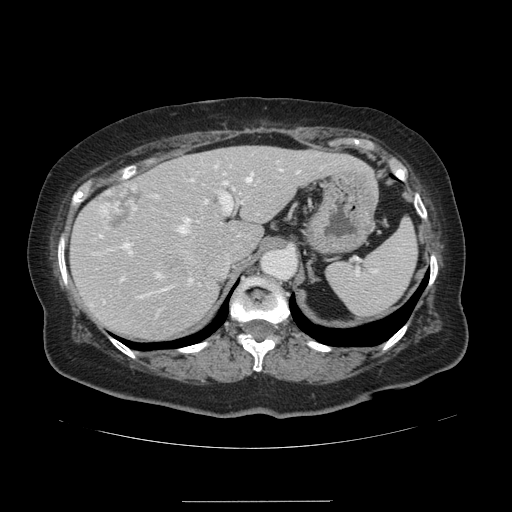 Computed tomography

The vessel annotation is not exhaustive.
The liver tumor is located at bbox(100, 183, 139, 232). 15 hepatic vessel regions are located at bbox(219, 193, 232, 212); bbox(151, 194, 157, 196); bbox(246, 172, 251, 181); bbox(239, 201, 241, 202); bbox(177, 216, 188, 231); bbox(214, 164, 217, 166); bbox(279, 168, 281, 170); bbox(189, 178, 193, 180); bbox(155, 273, 160, 276); bbox(120, 277, 123, 279); bbox(123, 242, 131, 253); bbox(296, 170, 298, 172); bbox(97, 233, 101, 236); bbox(223, 181, 227, 184); bbox(204, 199, 207, 202).